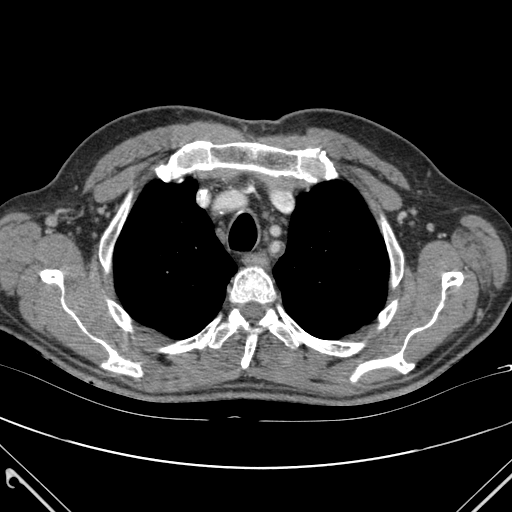

Chest | CT image
2 lung regions appear at {"x1": 113, "y1": 178, "x2": 237, "y2": 338}, {"x1": 273, "y1": 180, "x2": 389, "y2": 339}. 10 bone regions are bounded by {"x1": 379, "y1": 300, "x2": 396, "y2": 328}, {"x1": 107, "y1": 300, "x2": 131, "y2": 330}, {"x1": 160, "y1": 306, "x2": 363, "y2": 367}, {"x1": 382, "y1": 218, "x2": 403, "y2": 286}, {"x1": 40, "y1": 269, "x2": 86, "y2": 332}, {"x1": 231, "y1": 267, "x2": 274, "y2": 302}, {"x1": 91, "y1": 337, "x2": 142, "y2": 376}, {"x1": 156, "y1": 141, "x2": 336, "y2": 181}, {"x1": 350, "y1": 272, "x2": 463, "y2": 381}, {"x1": 99, "y1": 194, "x2": 130, "y2": 270}.